Computed tomography | 512x512 px | Slice 49/103 | Abdomen 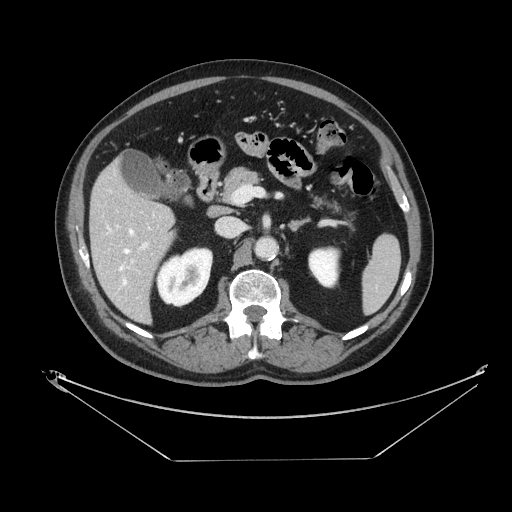

The pancreas appears at 223,167,259,201.